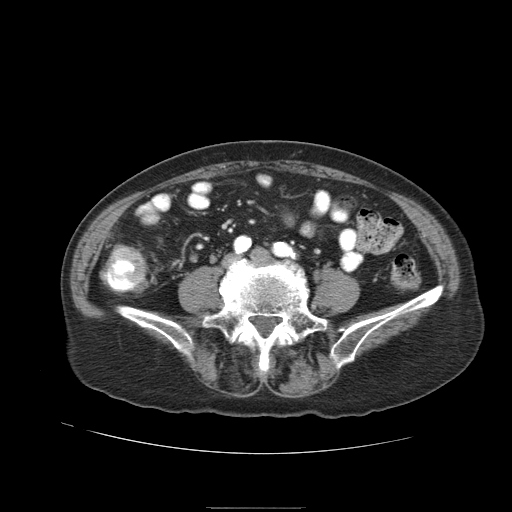
Computed tomography
Colon tumor — box(100, 245, 144, 283).